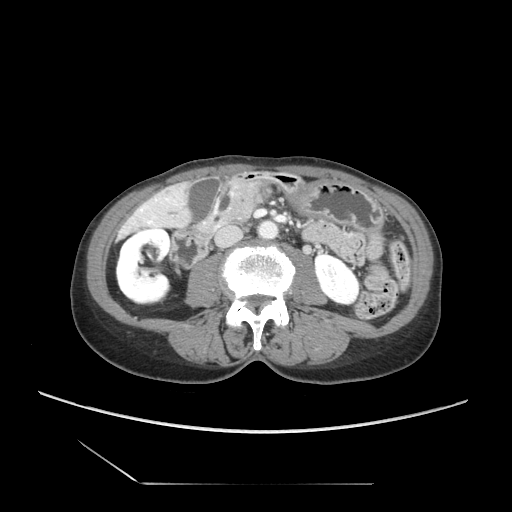 Image size 512x512. Abdomen. CT scan slice.

* pancreas: bbox(229, 184, 261, 222)